512x512; CT scan slice; Liver
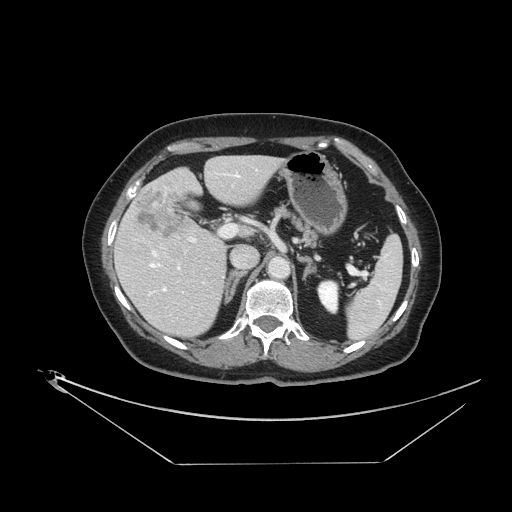

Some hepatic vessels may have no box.
The liver tumor appears at bbox=[135, 188, 185, 240]. 7 hepatic vessel regions are bounded by bbox=[188, 238, 195, 241]; bbox=[149, 261, 160, 267]; bbox=[220, 224, 235, 236]; bbox=[177, 265, 180, 269]; bbox=[162, 286, 166, 291]; bbox=[152, 250, 157, 257]; bbox=[234, 174, 237, 175].